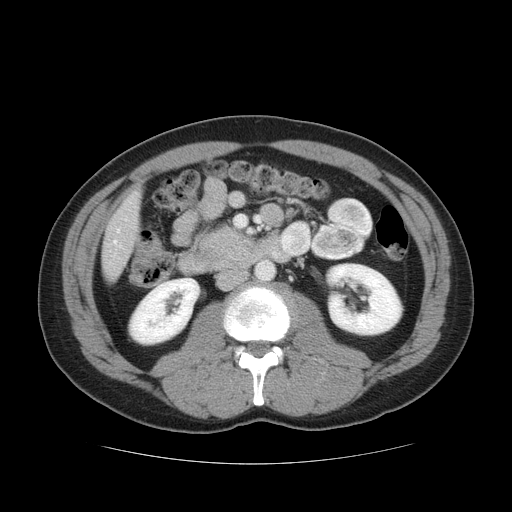 CT slice. Image size 512x512. Abdomen. <segmentation>
  <pancreas>197:231:243:269</pancreas>
  <pancreatic_tumor>199:226:251:265</pancreatic_tumor>
</segmentation>